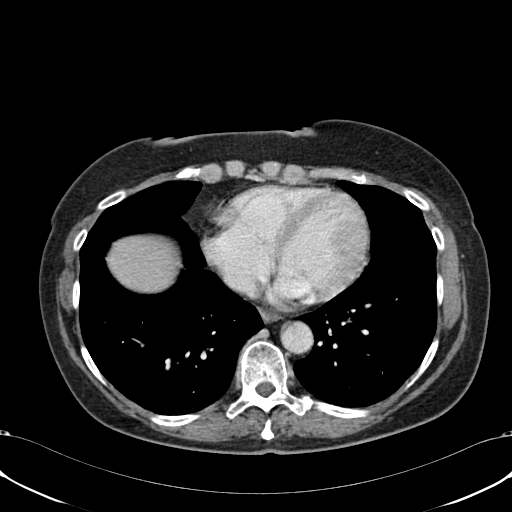

Image size 512x512; CT

{"liver": ["[110, 237, 174, 289]"]}